FLAIR magnetic resonance.
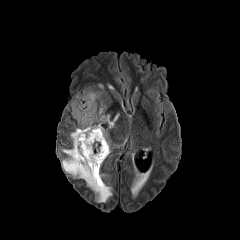
T1-weighted magnetic resonance.
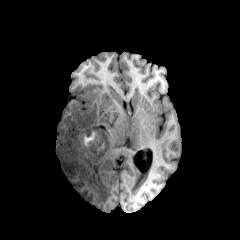
Post-contrast T1-weighted MR image.
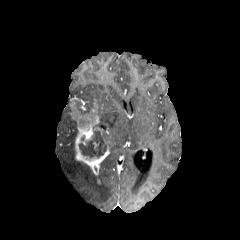
T2-weighted MR.
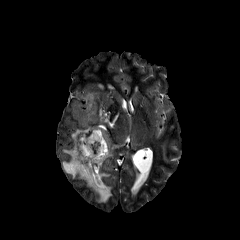
Head
Enhancing tumor at <bbox>70, 99, 112, 170</bbox>.
Non-enhancing tumor core at <bbox>79, 131, 106, 157</bbox>.
Edema at <bbox>70, 127, 77, 147</bbox>, <bbox>96, 101, 119, 129</bbox>, <bbox>77, 91, 100, 107</bbox>, <bbox>57, 147, 112, 202</bbox>, <bbox>97, 160, 107, 180</bbox>.